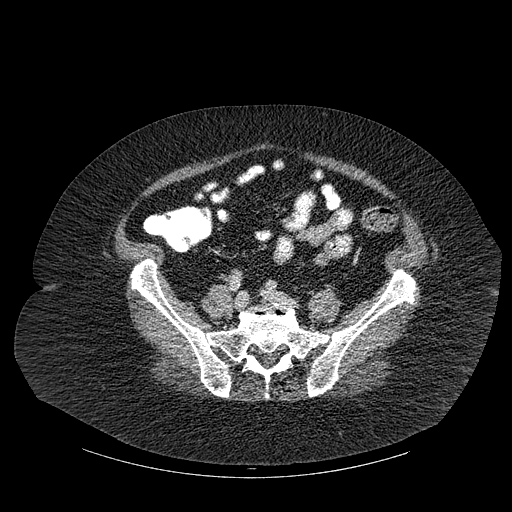 Image size 512x512; CT slice
The bone lies within 131 259 415 397.